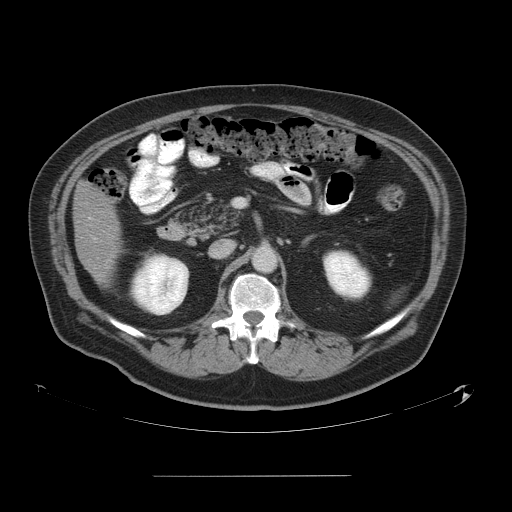
Abdomen | Computed tomography
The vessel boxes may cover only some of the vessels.
Hepatic vessel: [x1=89, y1=217, x2=91, y2=219].